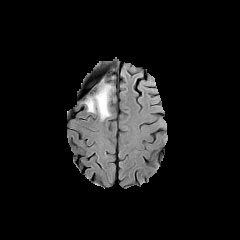
FLAIR MR image.
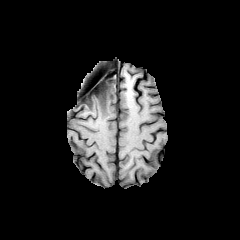
Same slice, T1-weighted magnetic resonance.
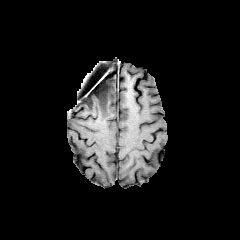
Post-contrast T1-weighted magnetic resonance.
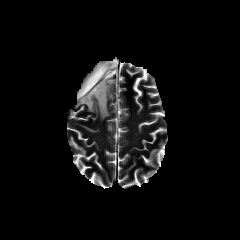
T2-weighted magnetic resonance.
240x240 px. Brain.
Annotated regions:
- edema: (84,83,113,120)
- non-enhancing tumor core: (82,80,109,103)